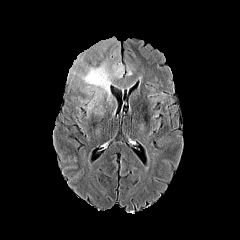
FLAIR MRI.
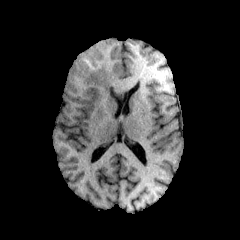
Same slice, T1-weighted MR.
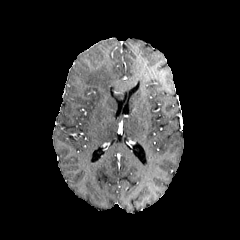
Post-contrast T1-weighted MR.
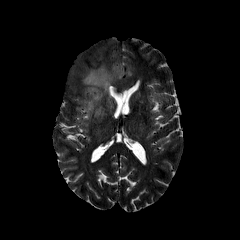
T2-weighted MR image.
240x240. Brain.
Edema: bounding box 69:57:124:113, 126:62:132:76.